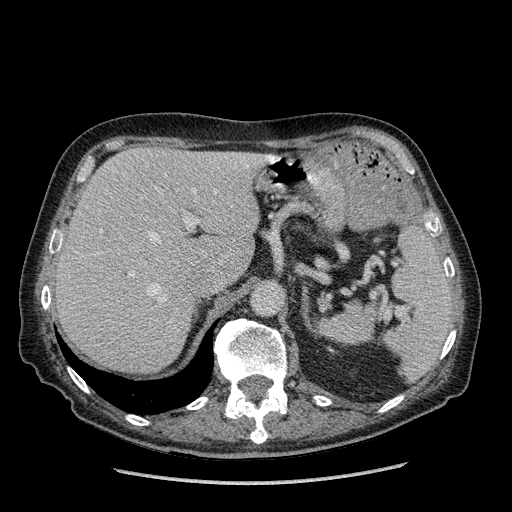 512x512. CT. Abdomen.

The liver appears at x1=56, y1=147, x2=260, y2=373.